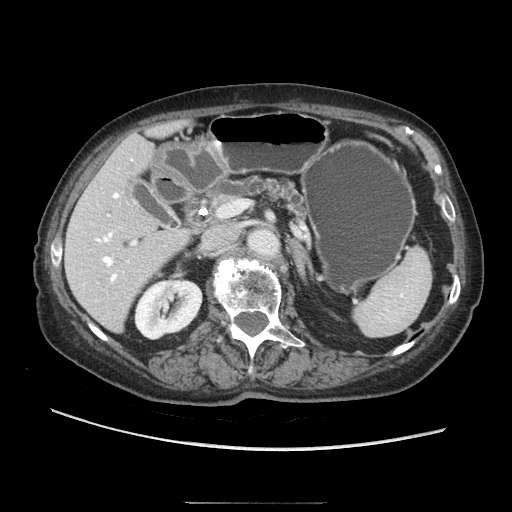 512x512; Abdomen; CT slice

The pancreas is located at <box>210,177,305,217</box>.